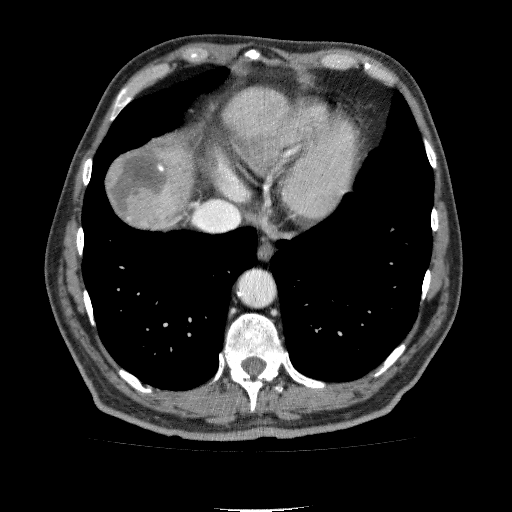 Image size 512x512. CT scan slice.
<segmentation>
  <liver_lesion>bbox=[105, 147, 172, 226]; bbox=[255, 140, 279, 165]</liver_lesion>
  <liver>bbox=[142, 136, 195, 229]; bbox=[222, 85, 288, 173]</liver>
</segmentation>